Slice 104/155 | Field of view 240 mm wide, 1.00 mm slice spacing | 240x240 px | Brain
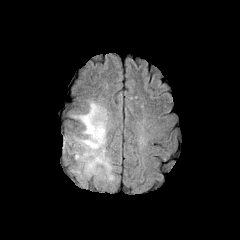
FLAIR MR.
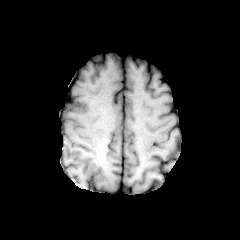
T1-weighted MRI.
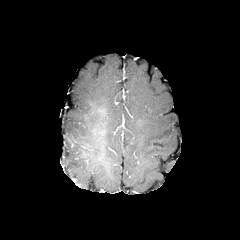
Post-contrast T1-weighted magnetic resonance.
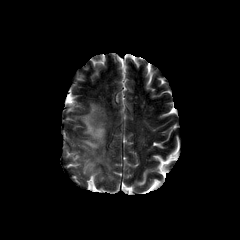
T2-weighted MR of the same slice.
The edema is at [72, 100, 114, 180].